Slice 665/685 | CT slice
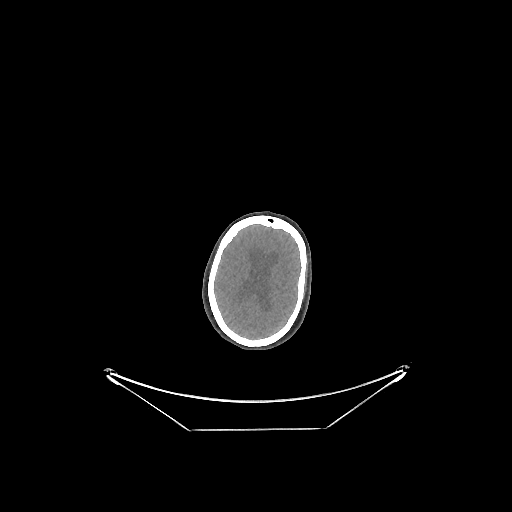

{"brain": ["[x1=214, y1=224, x2=301, y2=339]"]}